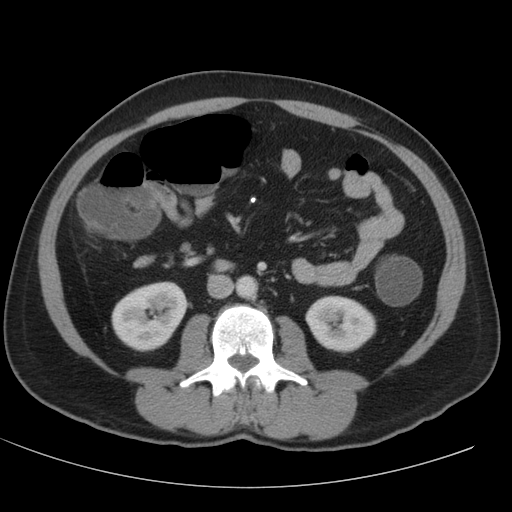
CT scan slice
<segmentation>
  <kidney>(112,282,186,350), (306,296,375,351)</kidney>
</segmentation>